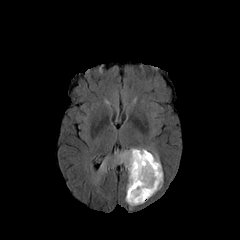
FLAIR MR.
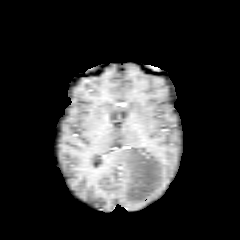
T1-weighted magnetic resonance.
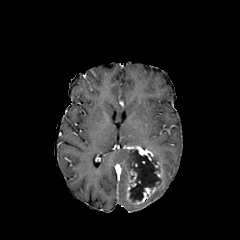
Same slice, post-contrast T1-weighted MR.
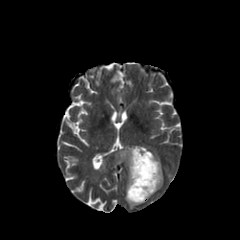
T2-weighted MR of the same slice.
Head | 240x240 px
* edema: 142, 147, 163, 198; 114, 149, 135, 183; 125, 185, 144, 208
* non-enhancing tumor core: 125, 150, 160, 204
* enhancing tumor: 134, 182, 158, 203; 123, 146, 153, 162; 127, 169, 137, 201